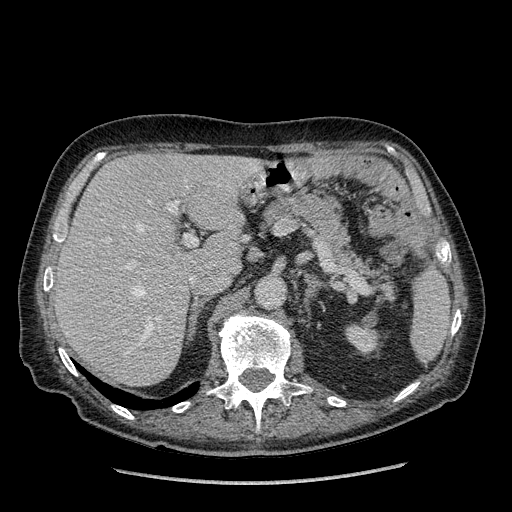
Abdomen | Computed tomography

The liver lies within x1=55, y1=152, x2=258, y2=386. The kidney lies within x1=346, y1=319, x2=377, y2=352.